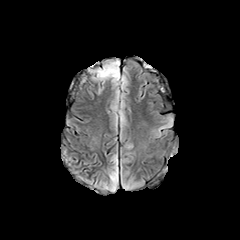
FLAIR magnetic resonance.
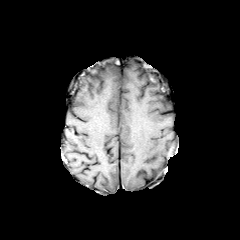
T1-weighted MR of the same slice.
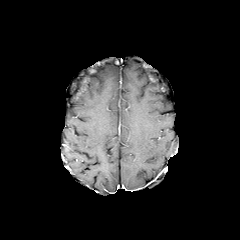
Same slice, post-contrast T1-weighted MR image.
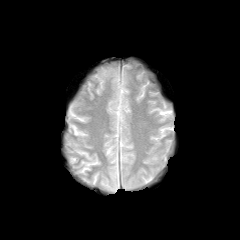
Same slice, T2-weighted MR.
Head
Edema: bounding box (left=110, top=169, right=117, bottom=190).